CT | Abdomen

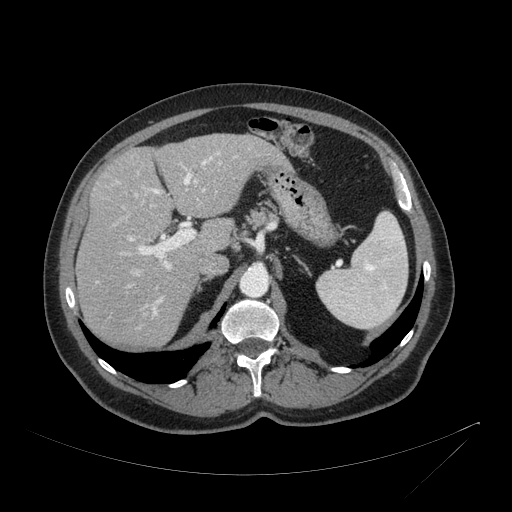
Liver: (76, 134, 290, 346).